CT scan slice. 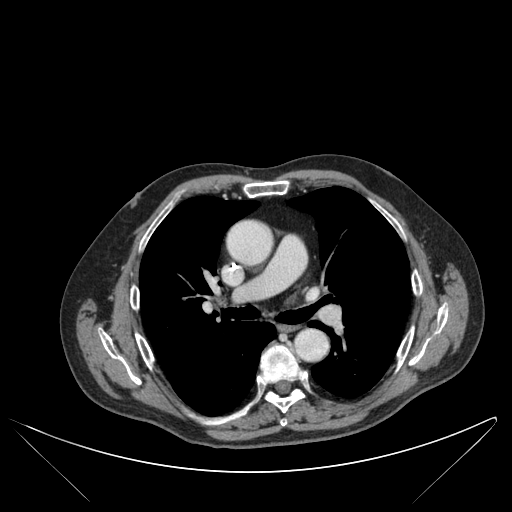
Annotated regions:
• bone: bbox=[380, 207, 400, 229]; bbox=[397, 327, 413, 369]; bbox=[135, 333, 153, 368]; bbox=[257, 345, 307, 386]; bbox=[409, 305, 447, 364]; bbox=[203, 405, 249, 424]; bbox=[412, 270, 422, 294]; bbox=[130, 286, 139, 309]; bbox=[141, 214, 162, 246]; bbox=[244, 180, 288, 197]; bbox=[99, 331, 140, 384]; bbox=[266, 389, 304, 412]
• lung: bbox=[139, 196, 275, 415]; bbox=[276, 186, 410, 397]